Thorax | Computed tomography | Slice index 507 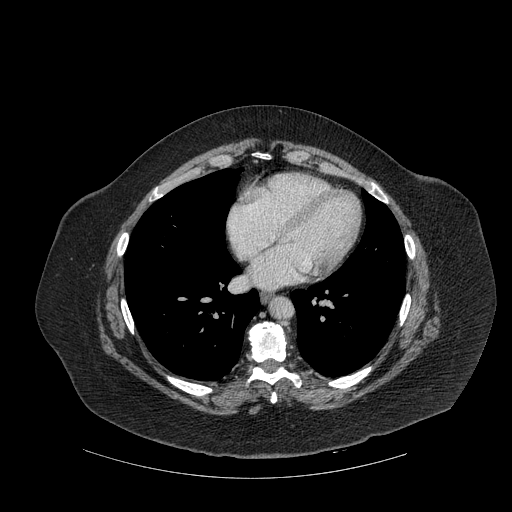 <segmentation>
  <lung>{"x1": 291, "y1": 190, "x2": 405, "y2": 376}, {"x1": 124, "y1": 168, "x2": 259, "y2": 380}</lung>
  <bone>{"x1": 400, "y1": 295, "x2": 410, "y2": 324}, {"x1": 168, "y1": 376, "x2": 211, "y2": 395}, {"x1": 249, "y1": 322, "x2": 286, "y2": 361}, {"x1": 248, "y1": 367, "x2": 301, "y2": 387}, {"x1": 271, "y1": 392, "x2": 276, "y2": 402}, {"x1": 329, "y1": 367, "x2": 370, "y2": 388}, {"x1": 405, "y1": 235, "x2": 414, "y2": 258}, {"x1": 153, "y1": 188, "x2": 162, "y2": 198}, {"x1": 255, "y1": 153, "x2": 270, "y2": 158}, {"x1": 121, "y1": 299, "x2": 133, "y2": 333}, {"x1": 117, "y1": 233, "x2": 128, "y2": 255}</bone>
</segmentation>